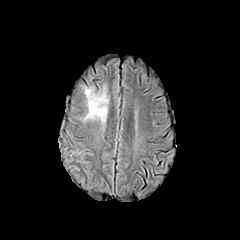
FLAIR MRI.
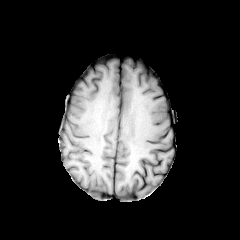
T1-weighted MRI of the same slice.
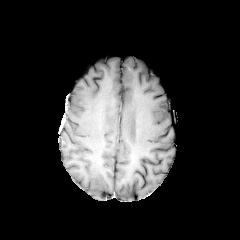
Post-contrast T1-weighted MRI.
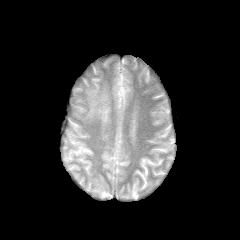
T2-weighted MRI.
Brain
- edema: bbox=[83, 85, 108, 124]